FLAIR MR image.
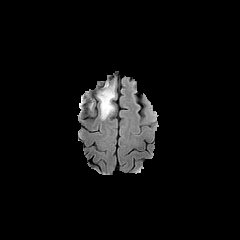
T1-weighted MR.
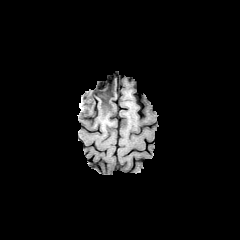
Post-contrast T1-weighted MR image.
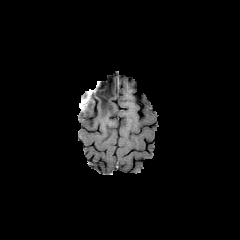
T2-weighted magnetic resonance.
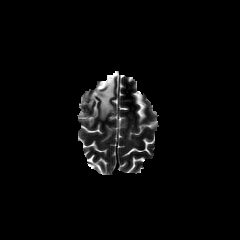
Head
• edema: (left=107, top=81, right=115, bottom=107), (left=100, top=104, right=110, bottom=111), (left=88, top=93, right=100, bottom=109)
• non-enhancing tumor core: (left=94, top=83, right=114, bottom=117)